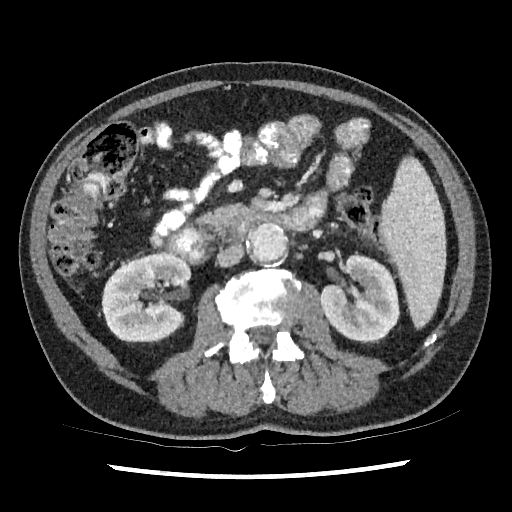
CT slice; Abdomen
{"kidney": ["320, 255, 398, 341", "102, 251, 190, 341"]}